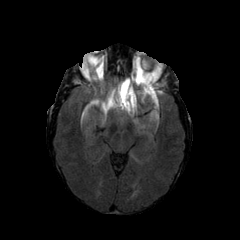
FLAIR MR image.
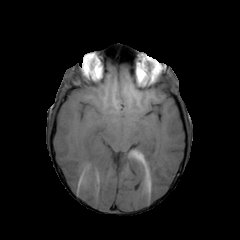
T1-weighted MRI of the same slice.
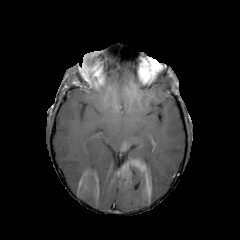
Same slice, post-contrast T1-weighted MRI.
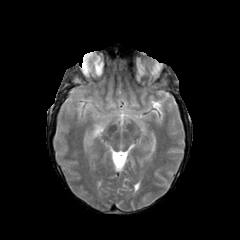
Same slice, T2-weighted magnetic resonance.
Head. 240x240.
Segmented structures:
* non-enhancing tumor core: (85,62,101,77), (138,64,145,73)
* edema: (118,90,135,114), (134,76,161,114)
* enhancing tumor: (138,66,159,81)